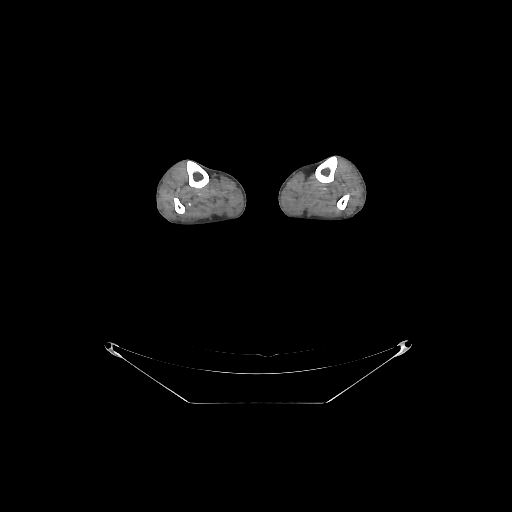 Computed tomography. 4 bone regions appear at [337,194,349,209], [315,156,337,182], [187,161,208,188], [174,198,184,213].